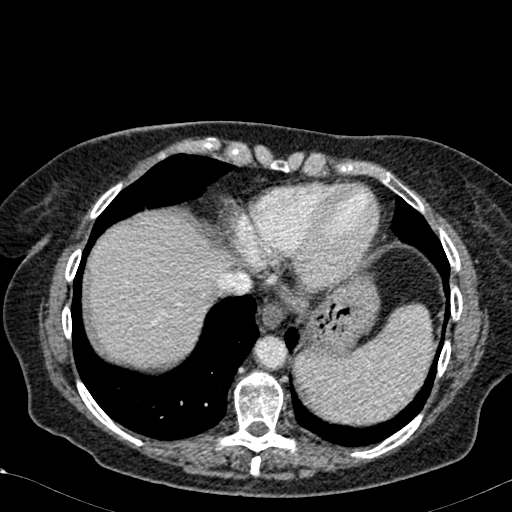 512x512, CT scan slice, Liver
Liver: rect(89, 213, 229, 367).